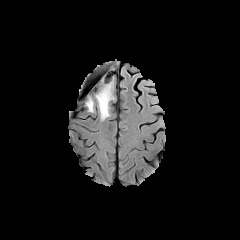
FLAIR MR image.
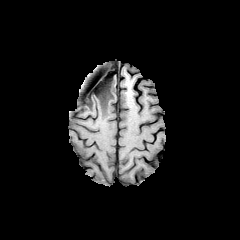
T1-weighted MR image.
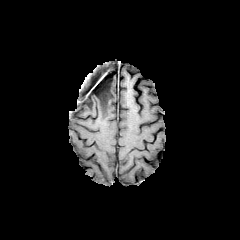
Post-contrast T1-weighted MR image.
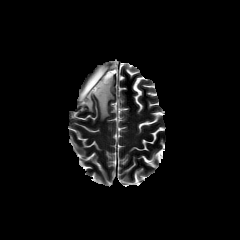
T2-weighted MRI.
Head | 240x240
The non-enhancing tumor core appears at <bbox>84, 80, 111, 103</bbox>. The edema is located at <bbox>84, 81, 114, 120</bbox>.